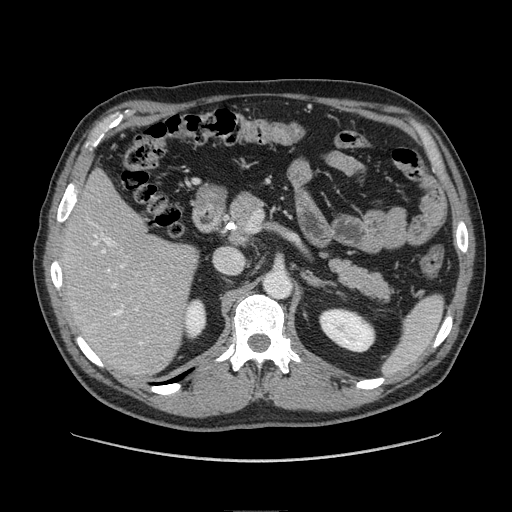 Computed tomography, 512x512 px

2 pancreas regions appear at (319,249,396,308), (223,188,265,244).